Slice 62 of 155; 240x240
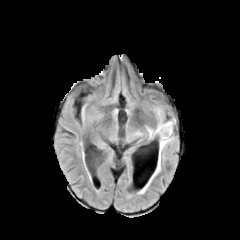
FLAIR MR image.
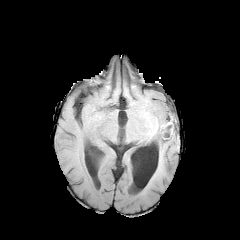
T1-weighted magnetic resonance.
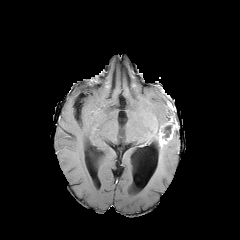
Post-contrast T1-weighted MRI.
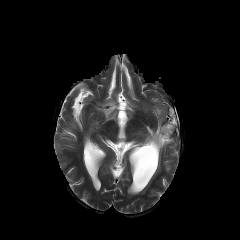
T2-weighted MR of the same slice.
non-enhancing_tumor_core:
  - bbox=[162, 125, 172, 137]
enhancing_tumor:
  - bbox=[158, 129, 171, 147]
edema:
  - bbox=[147, 118, 169, 134]
  - bbox=[157, 147, 161, 167]